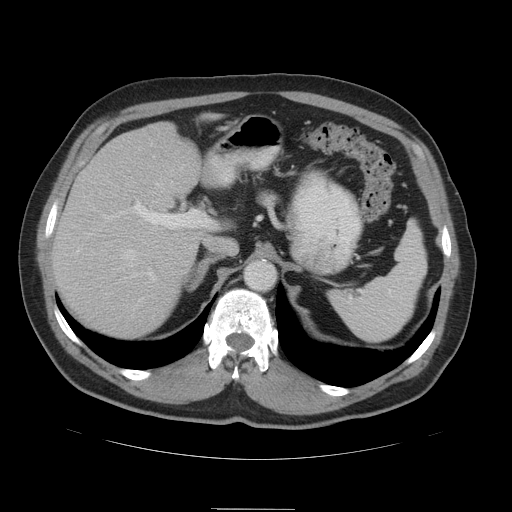
CT; Abdomen
The pancreas lies within <box>259,191,276,204</box>.